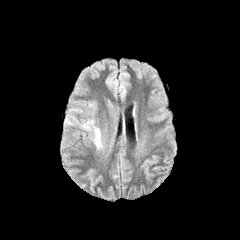
FLAIR MRI.
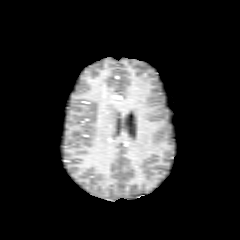
T1-weighted magnetic resonance.
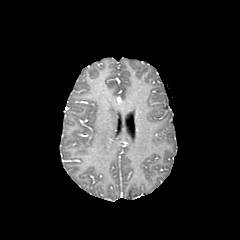
Post-contrast T1-weighted MR.
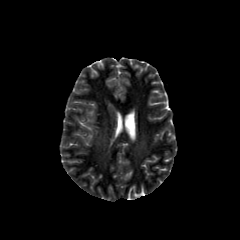
Same slice, T2-weighted MR.
Image size 240x240
Segmented structures:
- edema: 80,120,100,145